Image size 512x512, Abdomen, CT, Slice 524/707

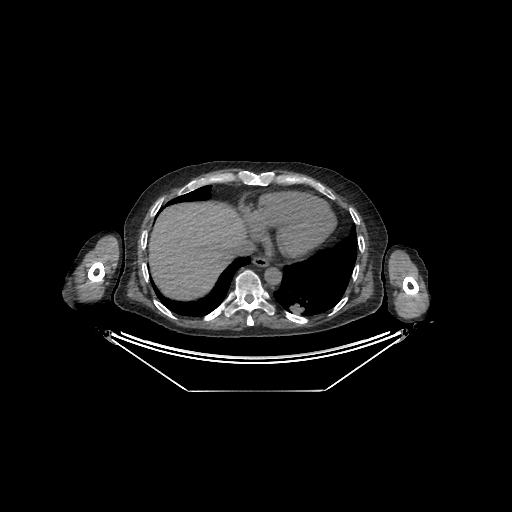

The liver is located at l=149, t=201, r=246, b=299.